CT slice 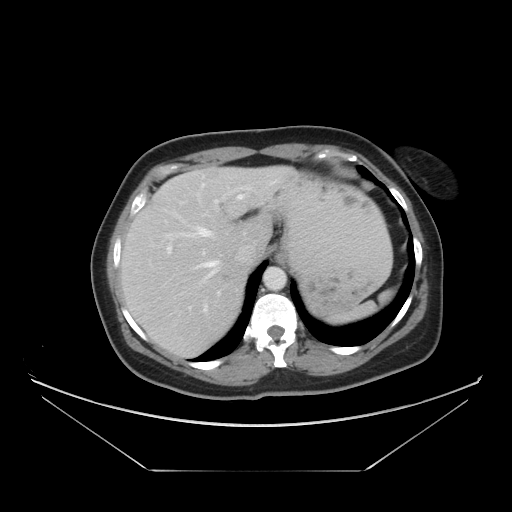
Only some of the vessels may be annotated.
6 hepatic vessel regions appear at (left=207, top=230, right=211, bottom=235), (left=166, top=246, right=170, bottom=252), (left=206, top=263, right=218, bottom=277), (left=183, top=200, right=187, bottom=203), (left=206, top=208, right=209, bottom=212), (left=196, top=196, right=202, bottom=206).